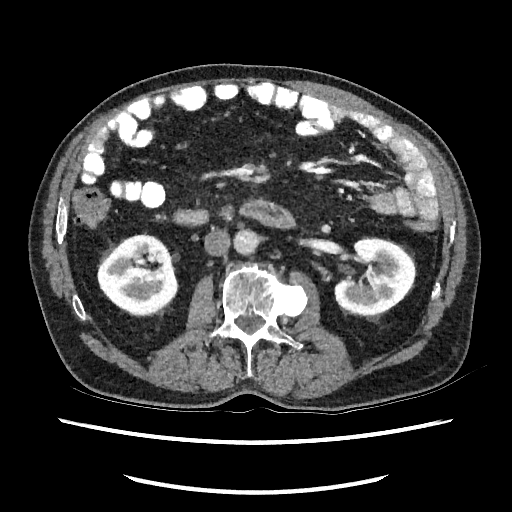

Abdomen | CT scan slice
2 kidney regions appear at 335,237,415,316; 97,234,177,315.